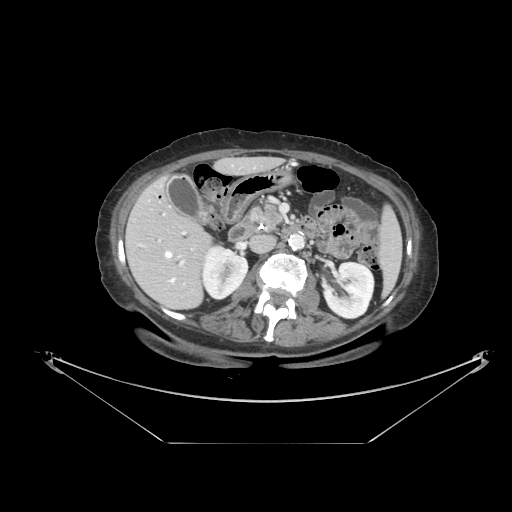

Image size 512x512; Computed tomography

Pancreas — (251, 204, 283, 231).
Pancreatic tumor — (265, 206, 280, 228).